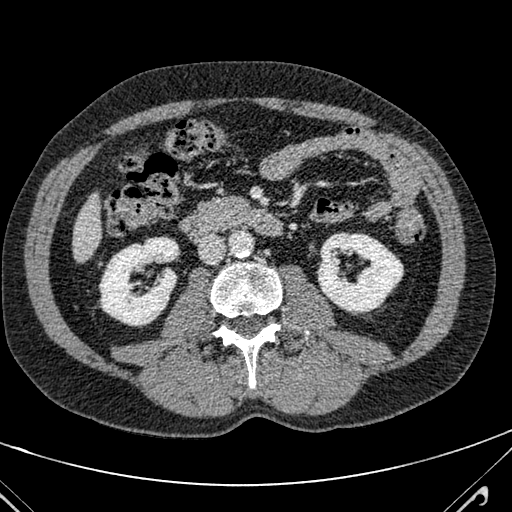 Abdomen | Computed tomography | Image size 512x512

Liver at <bbox>73, 195, 100, 259</bbox>.